FLAIR MRI.
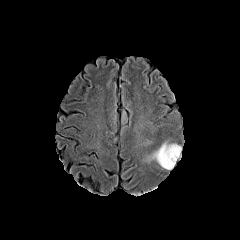
T1-weighted MR image.
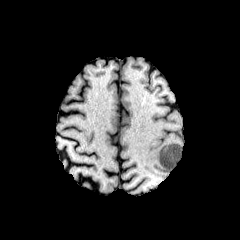
Post-contrast T1-weighted MRI.
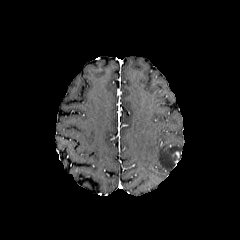
T2-weighted MR.
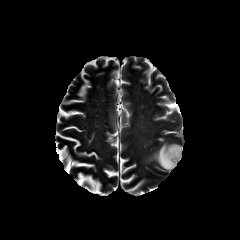
240x240 px
Annotated regions:
• edema: box(155, 144, 182, 169)